Abdomen. CT slice. Field of view 350 mm wide, 0.70 mm slice spacing. Slice index 534.
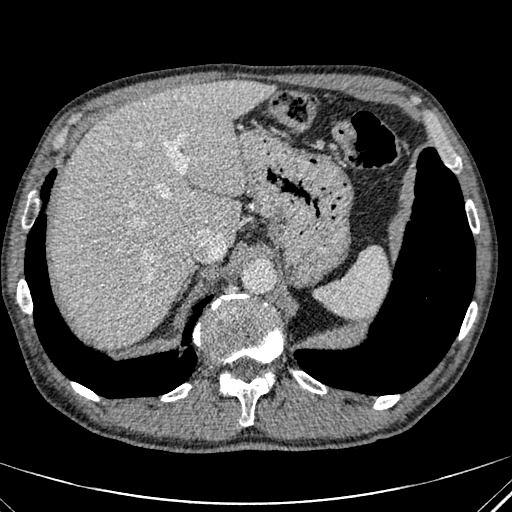 Liver: l=54, t=80, r=274, b=346.